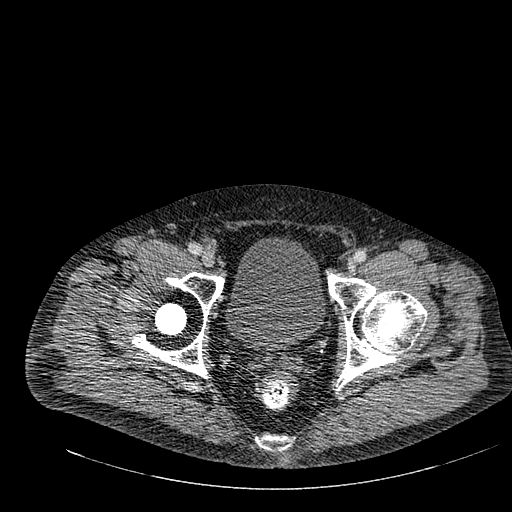 512x512 px; CT; Pelvis

Urinary bladder: x1=225 y1=238 x2=325 y2=351.